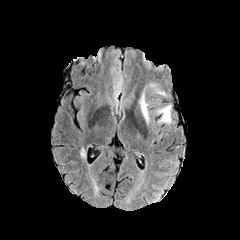
FLAIR magnetic resonance.
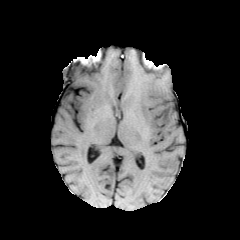
Same slice, T1-weighted MRI.
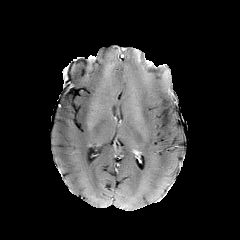
Post-contrast T1-weighted MRI of the same slice.
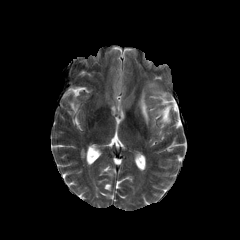
T2-weighted MR image.
240x240
<segmentation>
  <edema>box=[139, 93, 149, 122]; box=[157, 104, 171, 123]</edema>
</segmentation>